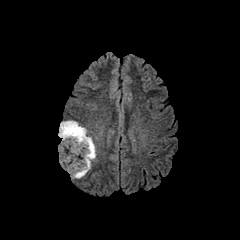
FLAIR MR.
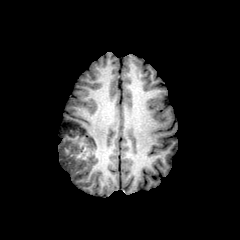
T1-weighted MR image of the same slice.
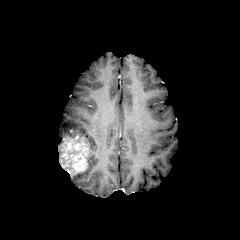
Post-contrast T1-weighted MR.
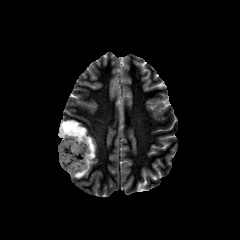
T2-weighted MRI.
240x240 px. Head.
non-enhancing tumor core: (60,146,78,164), (60,122,91,154) | edema: (60,120,96,178) | enhancing tumor: (60,135,88,175)